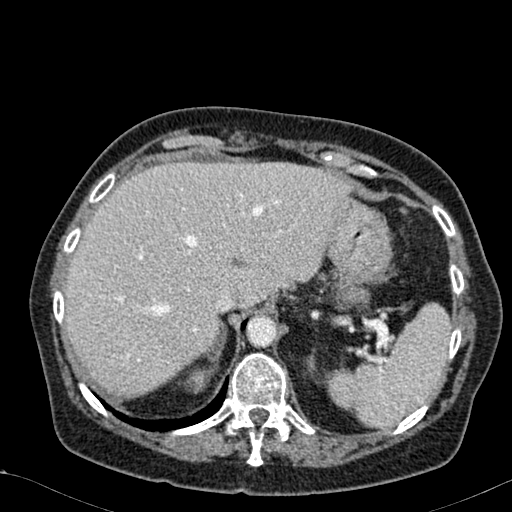 CT image. 512x512 px.

liver: l=66, t=162, r=350, b=395 | kidney: l=329, t=374, r=348, b=389